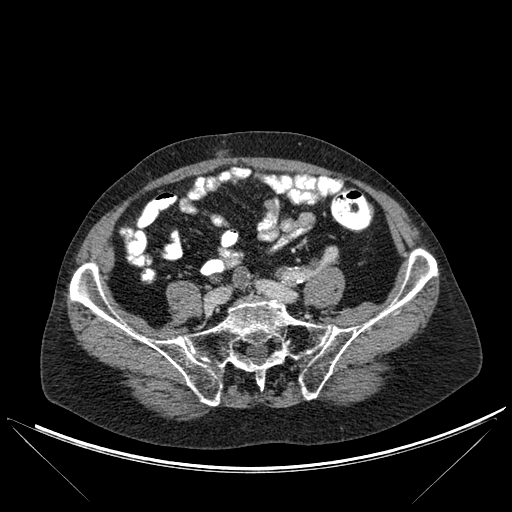 Image size 512x512, CT
Bone at (70, 249, 437, 405).